Image size 240x240 | Brain
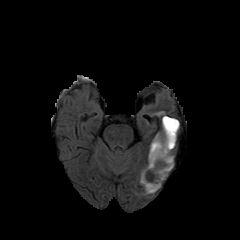
FLAIR magnetic resonance.
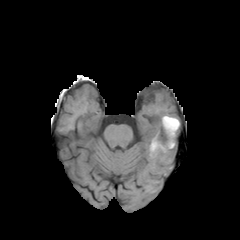
T1-weighted MR image of the same slice.
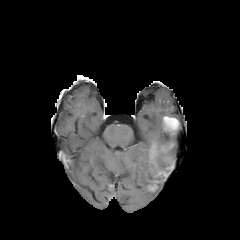
Post-contrast T1-weighted MR image of the same slice.
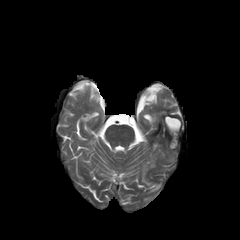
T2-weighted MR.
Edema = {"x1": 140, "y1": 131, "x2": 173, "y2": 192}.
Enhancing tumor = {"x1": 164, "y1": 117, "x2": 178, "y2": 132}.
Non-enhancing tumor core = {"x1": 162, "y1": 117, "x2": 179, "y2": 148}, {"x1": 150, "y1": 143, "x2": 157, "y2": 159}.